CT image.

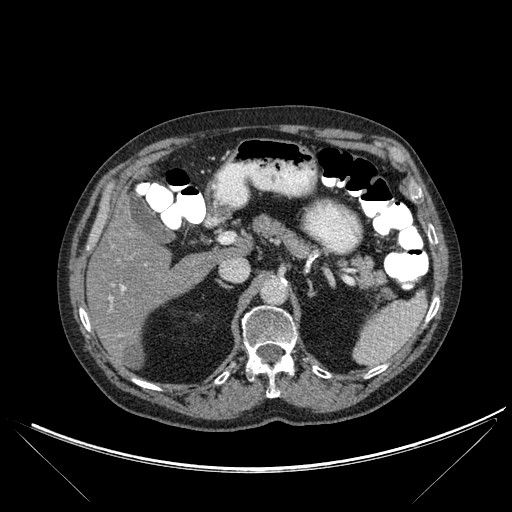 8 bone regions are located at <box>428,226,437,243</box>, <box>215,372,228,383</box>, <box>80,308,90,330</box>, <box>365,364,386,377</box>, <box>313,366,330,377</box>, <box>426,297,439,321</box>, <box>242,306,296,397</box>, <box>133,379,159,390</box>. The hepatic lesion appears at <box>122,344,142,368</box>. 3 liver regions appear at <box>213,247,249,262</box>, <box>136,167,148,177</box>, <box>87,201,214,363</box>.